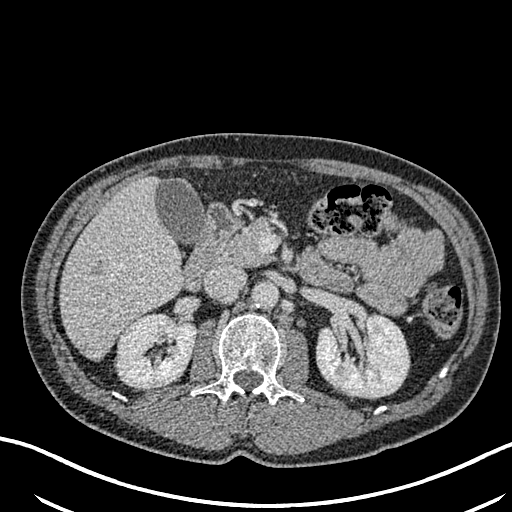
CT scan slice

Focal liver lesion: bounding box 77,343,90,353; 90,260,104,275.
Kidney: bounding box 118,315,195,387; 317,310,408,396.
Liver: bounding box 61,178,182,359.